CT; Slice index 170

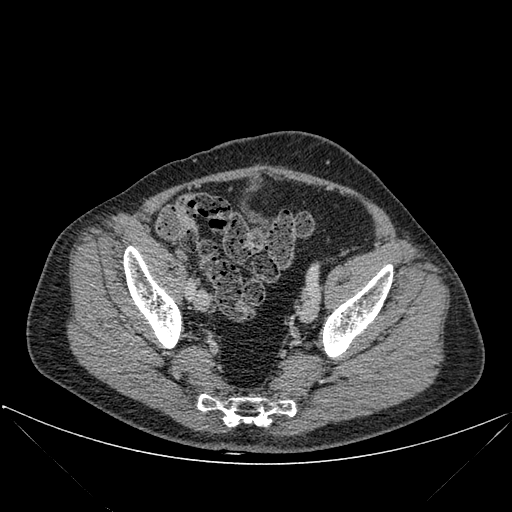 - bone: (323,264,392,357), (197,394,296,426), (124,246,181,348)